Image width 328 mm | CT
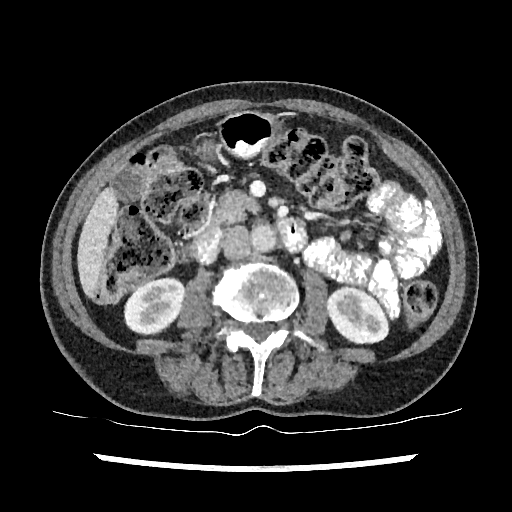 Kidney = [x1=125, y1=279, x2=183, y2=332], [x1=328, y1=288, x2=387, y2=342].
Liver = [x1=79, y1=190, x2=115, y2=295].